CT | Slice 19 of 31 | Abdomen

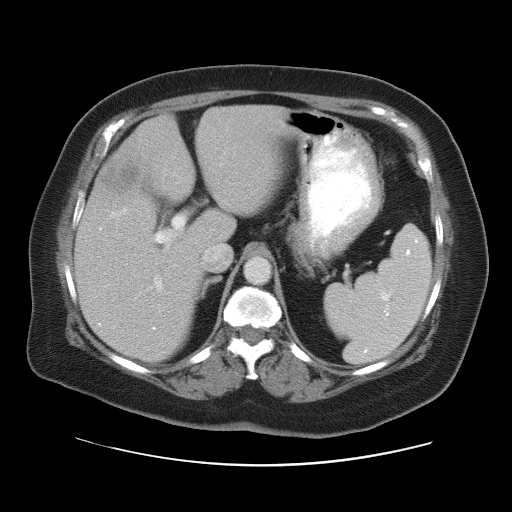 The spleen lies within (x1=325, y1=223, x2=431, y2=363).